Computed tomography | Liver
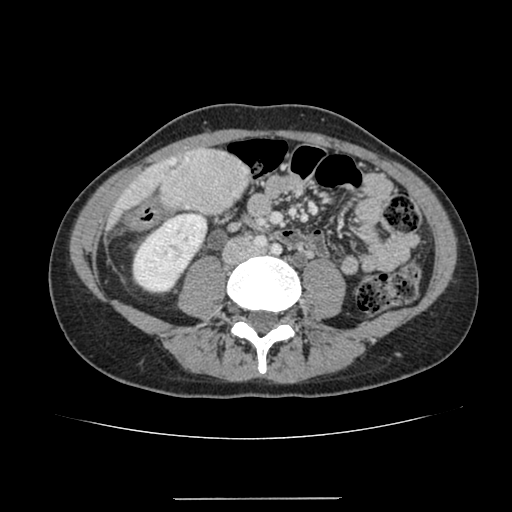 The liver is at <box>105,146,195,228</box>. The liver lesion lies within <box>159,146,249,214</box>. The kidney lies within <box>134,214,206,290</box>.